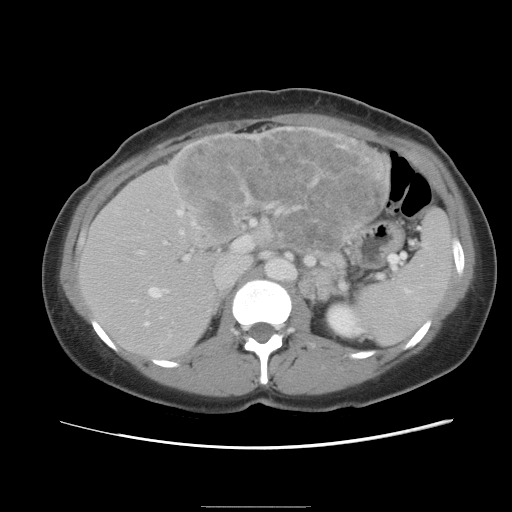 512x512; Abdomen; CT image
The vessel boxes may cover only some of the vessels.
The liver tumor lies within box=[173, 129, 385, 247]. 8 hepatic vessel regions appear at box=[148, 286, 167, 296]; box=[164, 241, 165, 242]; box=[137, 249, 141, 251]; box=[212, 235, 252, 289]; box=[183, 255, 188, 259]; box=[144, 322, 147, 324]; box=[180, 230, 183, 232]; box=[177, 209, 181, 213].